CT scan slice. Liver. Field of view 438x438 mm.

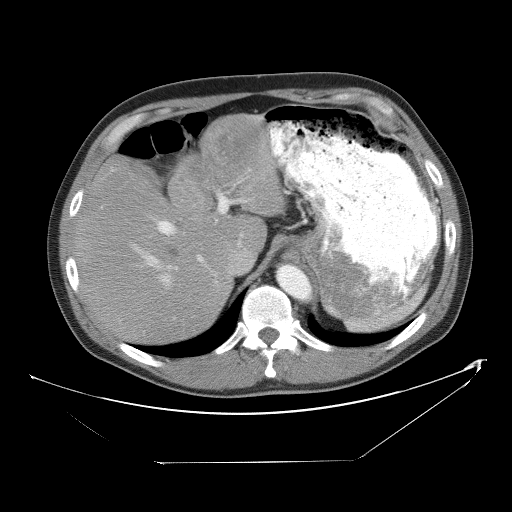
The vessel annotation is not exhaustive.
liver_tumor:
  - {"x1": 192, "y1": 162, "x2": 208, "y2": 178}
  - {"x1": 167, "y1": 246, "x2": 180, "y2": 260}
  - {"x1": 222, "y1": 133, "x2": 256, "y2": 164}
hepatic_vessel:
  - {"x1": 111, "y1": 168, "x2": 113, "y2": 171}
  - {"x1": 175, "y1": 228, "x2": 175, "y2": 231}
  - {"x1": 218, "y1": 206, "x2": 218, "y2": 211}
  - {"x1": 160, "y1": 274, "x2": 171, "y2": 286}
  - {"x1": 153, "y1": 218, "x2": 167, "y2": 228}
  - {"x1": 132, "y1": 244, "x2": 160, "y2": 269}
  - {"x1": 219, "y1": 200, "x2": 219, "y2": 205}
  - {"x1": 237, "y1": 240, "x2": 241, "y2": 246}
  - {"x1": 251, "y1": 198, "x2": 253, "y2": 200}
  - {"x1": 200, "y1": 260, "x2": 206, "y2": 266}
  - {"x1": 215, "y1": 219, "x2": 216, "y2": 221}
  - {"x1": 228, "y1": 198, "x2": 245, "y2": 202}
  - {"x1": 167, "y1": 265, "x2": 177, "y2": 269}
  - {"x1": 217, "y1": 191, "x2": 223, "y2": 198}